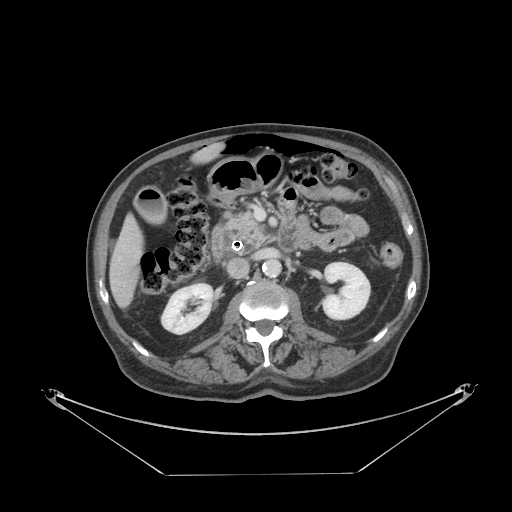
Image size 512x512. CT.

The pancreas lies within 226,213,263,254.